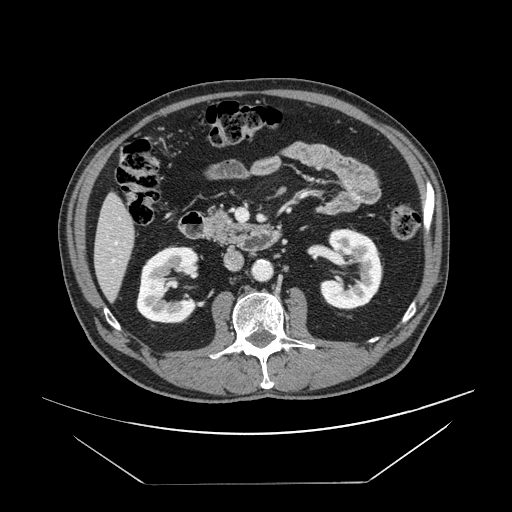 Computed tomography. {"pancreas": ["[x1=203, y1=208, x2=238, y2=244]"]}